FLAIR MRI.
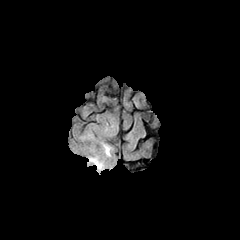
T1-weighted MR image.
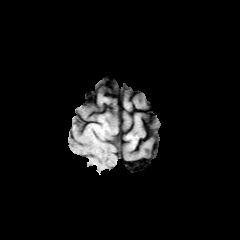
Post-contrast T1-weighted magnetic resonance.
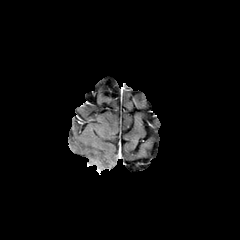
T2-weighted MR.
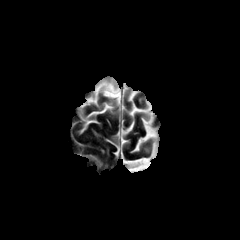
Head
2 edema regions appear at 88 141 113 170, 82 133 94 139.